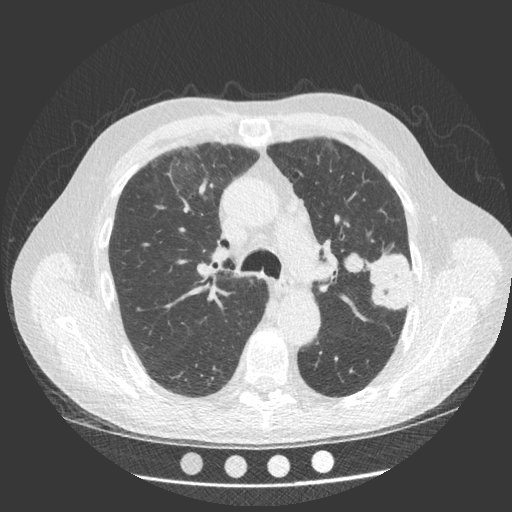

CT. 512x512 px.
lung tumor: box=[342, 241, 411, 310]